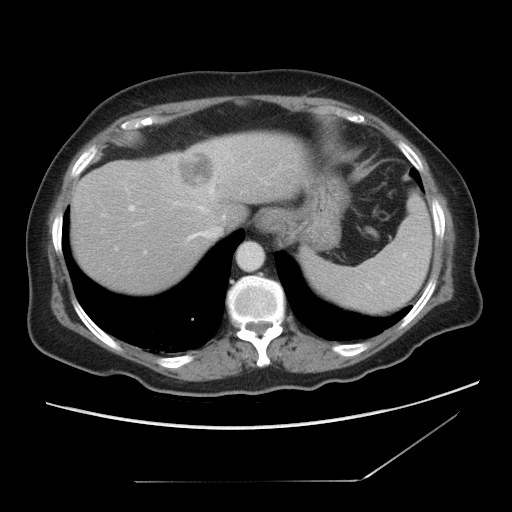

CT slice
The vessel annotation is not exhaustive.
hepatic_vessel:
  - (207,181,213,197)
  - (130,207,133,209)
  - (197,205,206,211)
  - (175,203,178,203)
  - (218,165,220,169)
  - (189,232,210,238)
liver_tumor:
  - (178,155,214,185)